CT; Field of view 398x398 mm

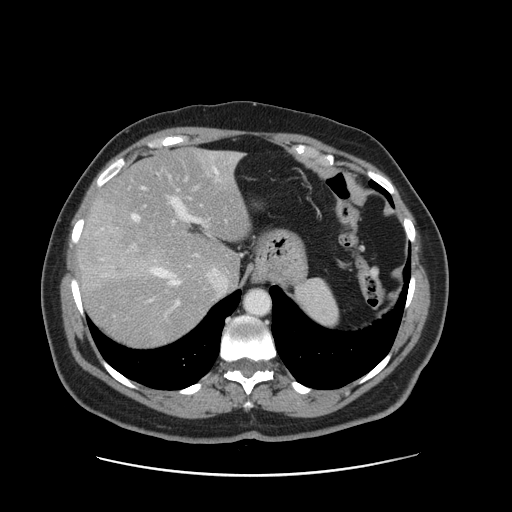

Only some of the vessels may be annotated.
hepatic_vessel:
  - x1=153, y1=268, x2=179, y2=284
  - x1=170, y1=197, x2=207, y2=226
  - x1=214, y1=169, x2=217, y2=173
  - x1=216, y1=177, x2=219, y2=180
  - x1=177, y1=189, x2=178, y2=190
  - x1=133, y1=245, x2=135, y2=246
  - x1=173, y1=221, x2=174, y2=223
  - x1=169, y1=176, x2=170, y2=178
  - x1=174, y1=301, x2=180, y2=306